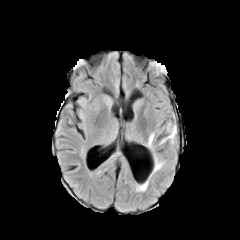
FLAIR MRI.
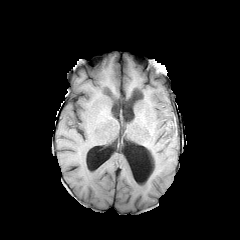
Same slice, T1-weighted MR.
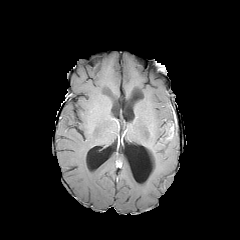
Post-contrast T1-weighted MR image of the same slice.
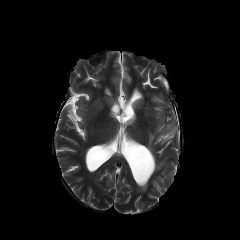
T2-weighted magnetic resonance.
240x240 px, Head
{
  "edema": [
    "box(166, 120, 176, 144)",
    "box(147, 132, 154, 151)",
    "box(136, 152, 165, 191)"
  ]
}